FLAIR MR image.
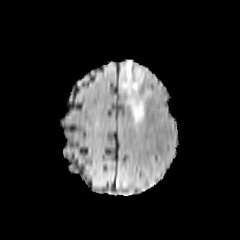
T1-weighted MR.
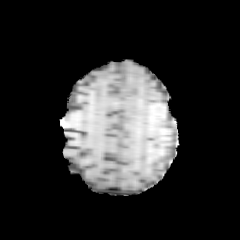
Post-contrast T1-weighted magnetic resonance.
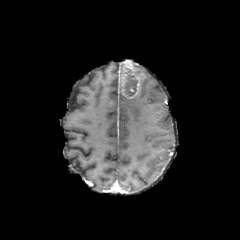
T2-weighted MR image.
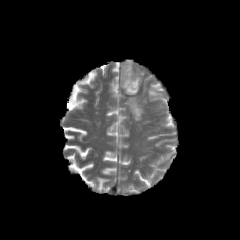
Annotated regions:
- enhancing tumor: 121 60 140 97
- non-enhancing tumor core: 123 75 137 97
- edema: 126 88 144 122